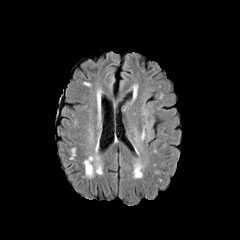
FLAIR MR image.
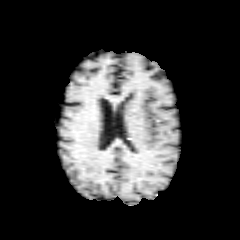
T1-weighted MR.
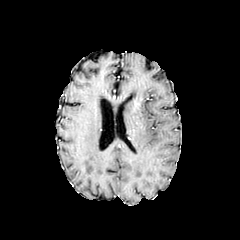
Post-contrast T1-weighted MRI of the same slice.
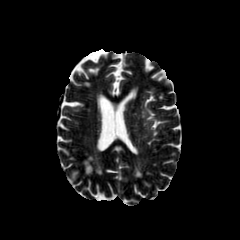
T2-weighted MRI.
edema: (142, 107, 150, 131)